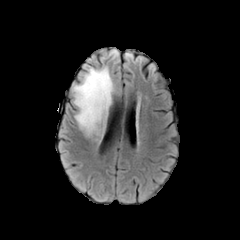
FLAIR magnetic resonance.
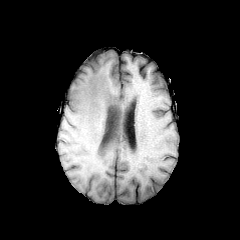
Same slice, T1-weighted MR image.
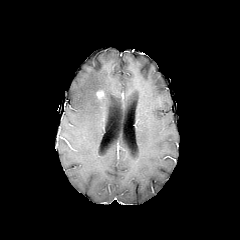
Same slice, post-contrast T1-weighted MR.
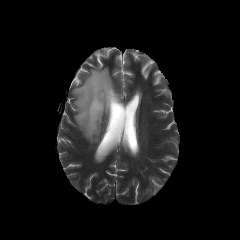
T2-weighted MR image of the same slice.
Image size 240x240
edema: [72, 65, 115, 137]